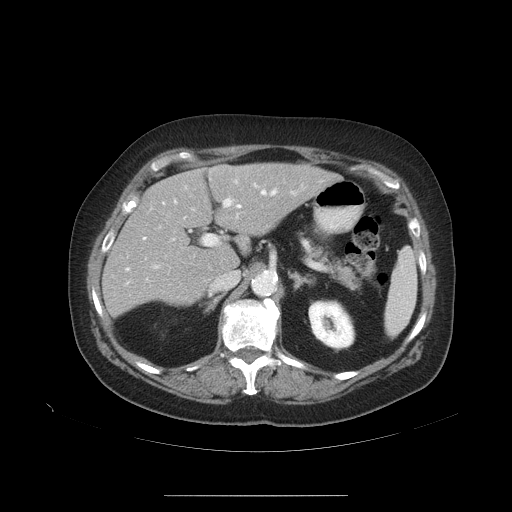 CT slice | Abdomen
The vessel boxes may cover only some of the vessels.
partial: true
hepatic_vessel:
  # 15 of 18 shown
  - rect(290, 191, 296, 195)
  - rect(253, 184, 256, 187)
  - rect(236, 205, 239, 207)
  - rect(153, 265, 157, 268)
  - rect(202, 234, 219, 245)
  - rect(219, 273, 236, 286)
  - rect(126, 268, 128, 270)
  - rect(261, 190, 265, 194)
  - rect(125, 282, 128, 284)
  - rect(146, 278, 149, 280)
  - rect(142, 238, 145, 239)
  - rect(223, 198, 231, 207)
  - rect(269, 190, 276, 195)
  - rect(236, 214, 237, 217)
  - rect(234, 180, 237, 183)